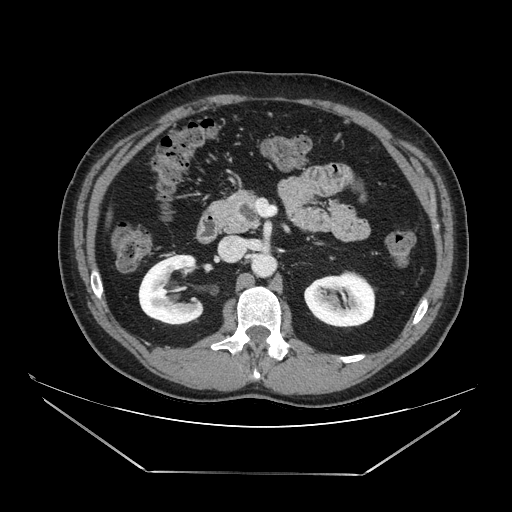

512x512 px | CT slice
Pancreas: bounding box (210,190,258,233).